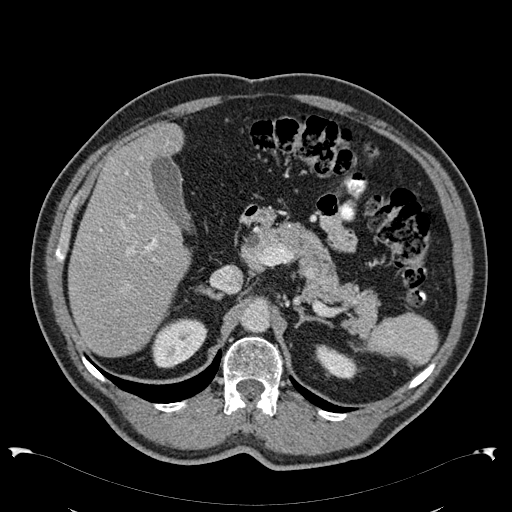

CT
Segmented structures:
- kidney: (316, 345, 356, 377), (147, 319, 206, 367)
- liver: (68, 123, 190, 357)